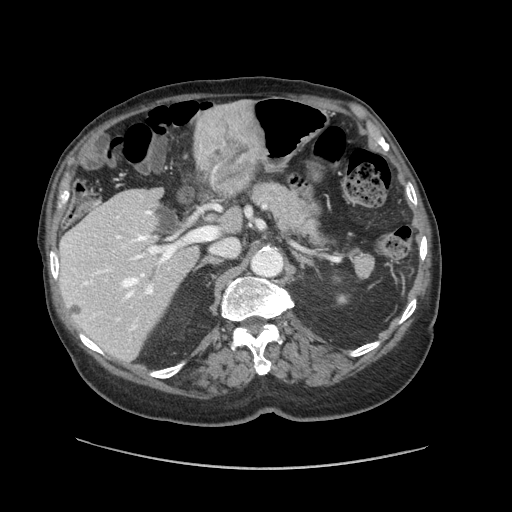
CT scan slice. Abdomen.
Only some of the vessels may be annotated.
{
  "hepatic_vessel": [
    "(211, 240, 238, 255)",
    "(141, 273, 144, 276)",
    "(137, 236, 144, 239)",
    "(184, 227, 216, 241)",
    "(122, 277, 138, 287)",
    "(148, 289, 151, 292)",
    "(149, 242, 180, 262)"
  ],
  "liver_tumor": [
    "(205, 123, 252, 193)"
  ]
}